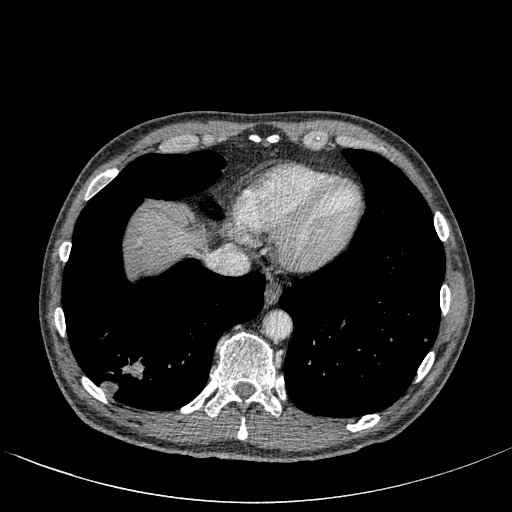
CT scan slice; Image size 512x512
liver: x1=126 y1=208 x2=194 y2=270